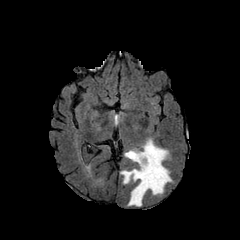
FLAIR MR.
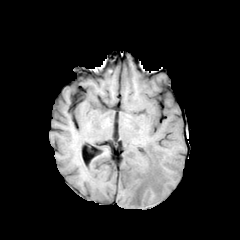
Same slice, T1-weighted MR.
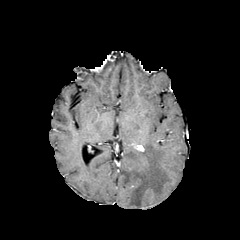
Post-contrast T1-weighted MR.
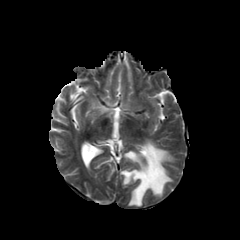
Same slice, T2-weighted MR image.
240x240
Edema at <box>120,139,172,206</box>.